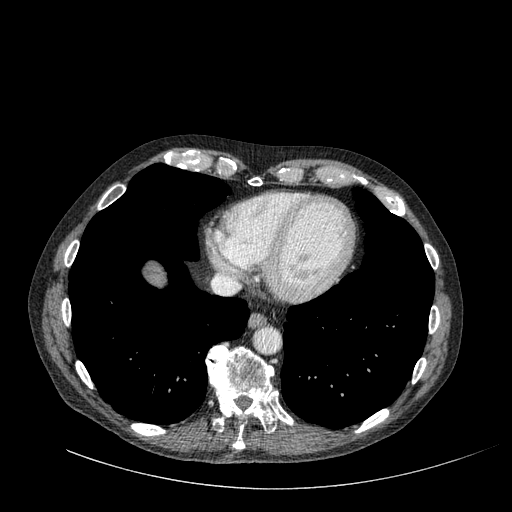

Liver. Computed tomography.
Annotated regions:
- liver: box=[149, 273, 162, 284]